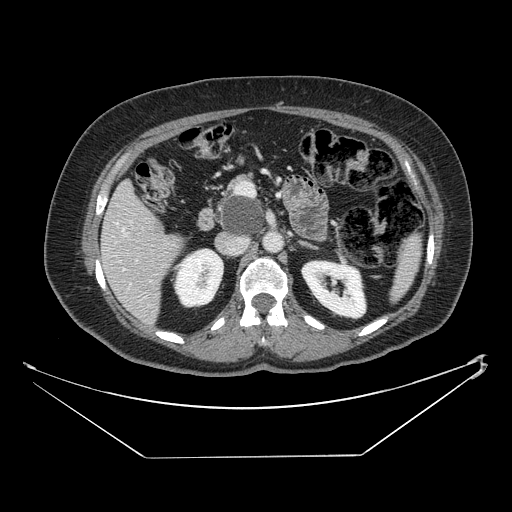
512x512 px, CT scan slice

Annotated regions:
- pancreas: (213,172,266,238)
- pancreatic tumor: (222,197,263,235)